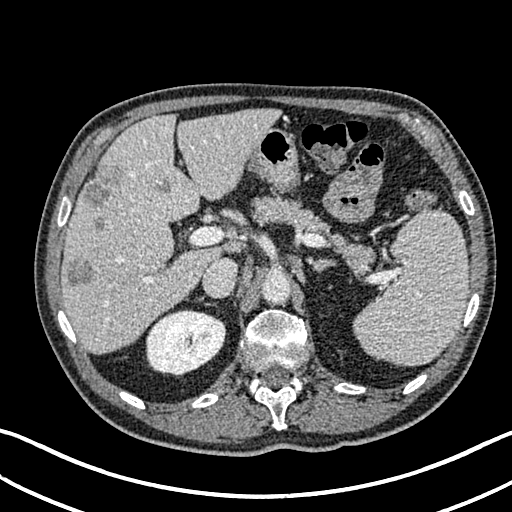 CT slice. Image size 512x512. {
  "kidney": [
    "[x1=147, y1=311, x2=224, y2=374]"
  ],
  "hepatic_lesion": [
    "[x1=95, y1=218, x2=103, y2=230]",
    "[x1=66, y1=261, x2=93, y2=284]",
    "[x1=85, y1=168, x2=122, y2=205]",
    "[x1=155, y1=179, x2=170, y2=193]"
  ],
  "liver": [
    "[x1=62, y1=109, x2=277, y2=352]"
  ]
}